240x240 px; Slice 109/155; Brain
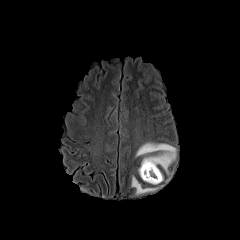
FLAIR MR.
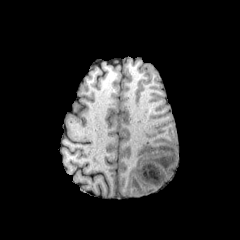
T1-weighted MR.
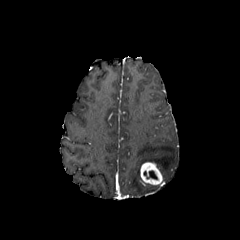
Post-contrast T1-weighted MR of the same slice.
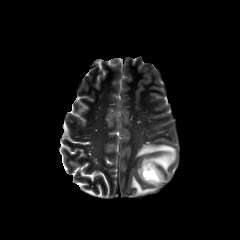
Same slice, T2-weighted magnetic resonance.
Enhancing tumor — (139, 161, 162, 185).
Edema — (132, 176, 158, 193), (136, 143, 176, 174).